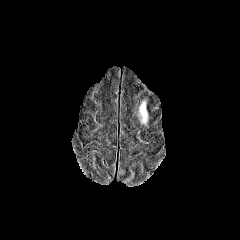
FLAIR magnetic resonance.
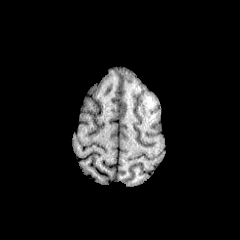
Same slice, T1-weighted MR.
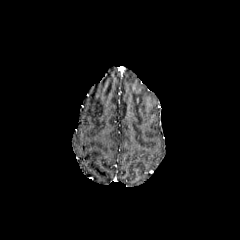
Post-contrast T1-weighted magnetic resonance.
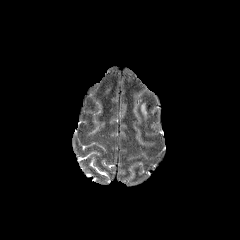
Same slice, T2-weighted MR image.
Brain
The edema is at 138 101 146 121.